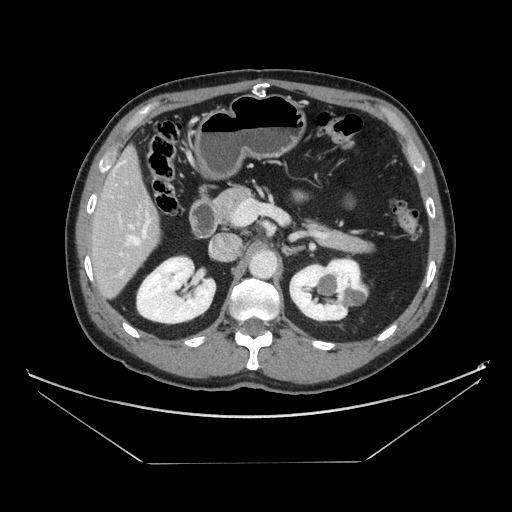

CT. Abdomen.
{
  "pancreas": [
    "x1=216 y1=187 x2=252 y2=224",
    "x1=306 y1=221 x2=374 y2=253"
  ]
}